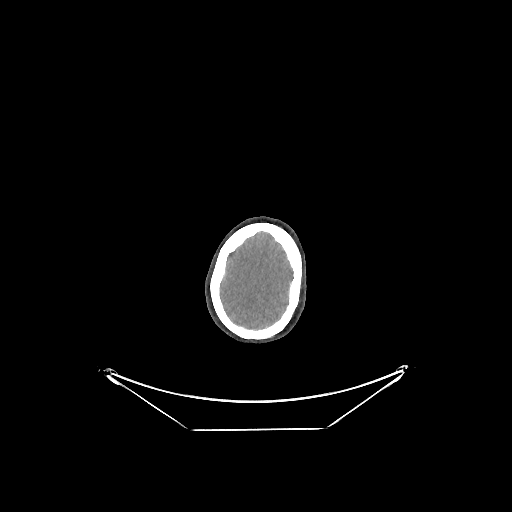

Computed tomography. The brain is located at {"x1": 220, "y1": 232, "x2": 293, "y2": 329}.